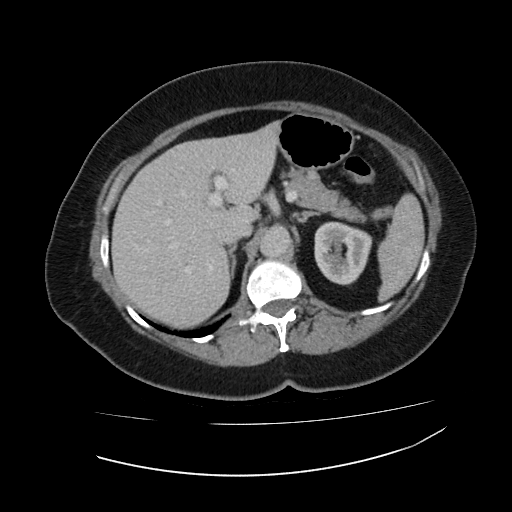
512x512 px, Computed tomography

Liver at 112:122:278:325.
Kidney at 315:222:371:284.